Image size 512x512, Abdomen, Image width 700 mm, Slice 372 of 536, CT slice

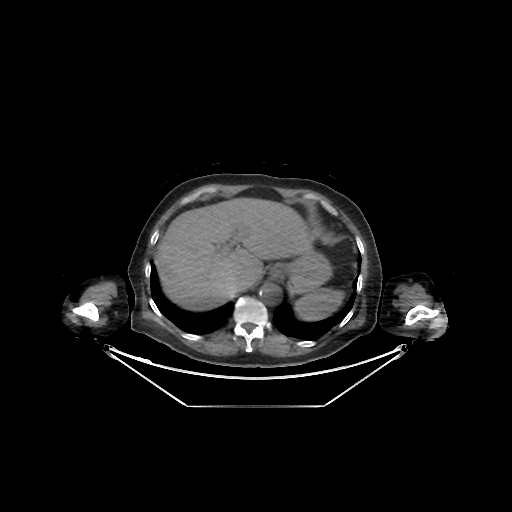 Segmented structures:
* lung: (150, 263, 234, 334), (272, 253, 360, 340)
* bone: (145, 264, 150, 276), (357, 275, 362, 290), (234, 298, 268, 351), (357, 238, 363, 253), (151, 231, 158, 243), (340, 311, 352, 326), (182, 334, 200, 340), (297, 341, 314, 346), (405, 305, 438, 324), (150, 299, 160, 316), (73, 302, 98, 321)
* liver: (155, 199, 314, 309)